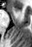
MRI slice. 32x47. Anterior hippocampus = region(13, 8, 20, 11).